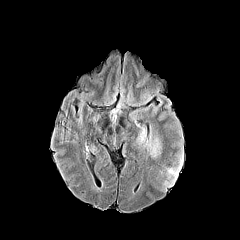
FLAIR MRI.
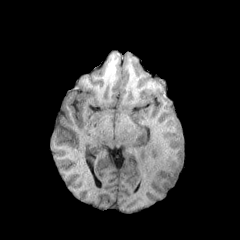
T1-weighted magnetic resonance.
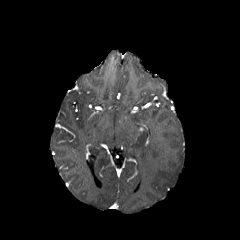
Post-contrast T1-weighted magnetic resonance.
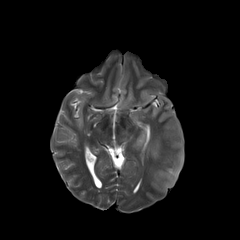
T2-weighted MR.
Head
2 edema regions are located at <bbox>147, 131, 161, 158</bbox>, <bbox>167, 153, 182, 179</bbox>.